CT slice | Image size 512x512

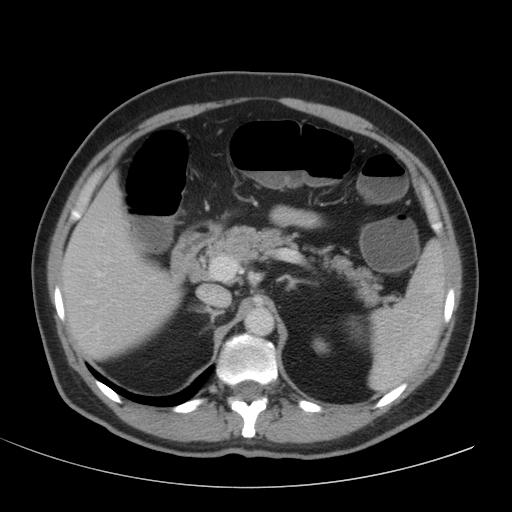 2 liver regions are bounded by (58,186,178,357), (201,285,227,306). The kidney lies within (316,342,324,349).